FLAIR MRI.
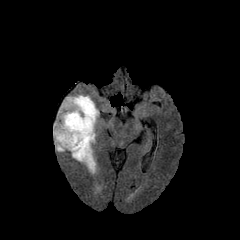
T1-weighted magnetic resonance.
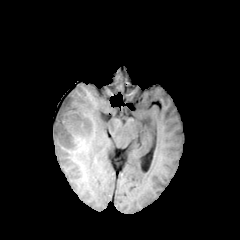
Post-contrast T1-weighted MRI.
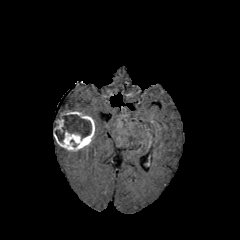
T2-weighted MR.
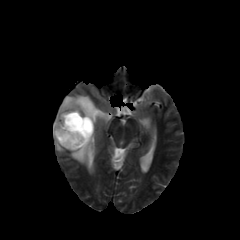
240x240, Brain
<segmentation>
  <non-enhancing_tumor_core>x1=61, y1=102, x2=80, y2=111; x1=55, y1=114, x2=91, y2=142</non-enhancing_tumor_core>
  <edema>x1=54, y1=138, x2=67, y2=153; x1=56, y1=92, x2=102, y2=174</edema>
  <enhancing_tumor>x1=53, y1=110, x2=94, y2=150</enhancing_tumor>
</segmentation>